CT image
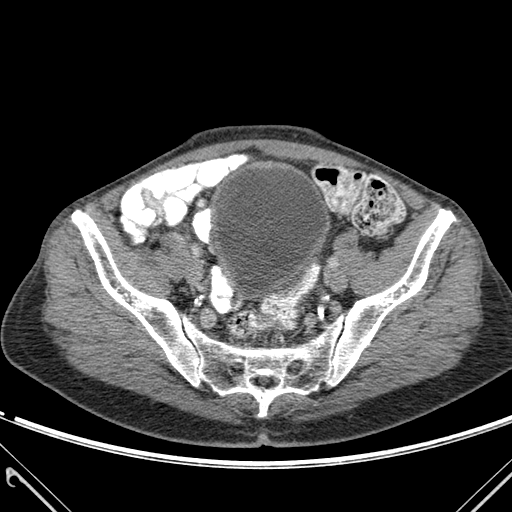

urinary_bladder:
  - 216:168:326:296
bone:
  - 72:209:455:416